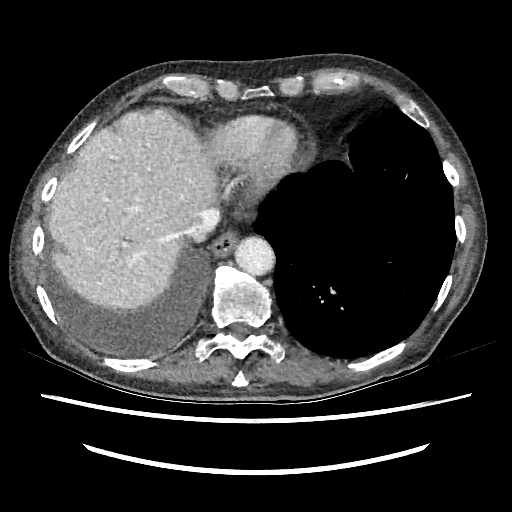
Abdomen. Computed tomography. 512x512 px. liver: (48, 111, 228, 308)